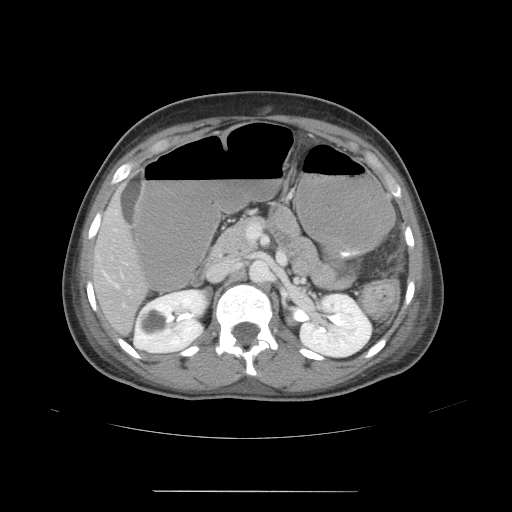

CT.

Colon tumor — box=[362, 284, 394, 318].